Slice index 335; Field of view 400 mm wide, 0.80 mm slice spacing; Computed tomography
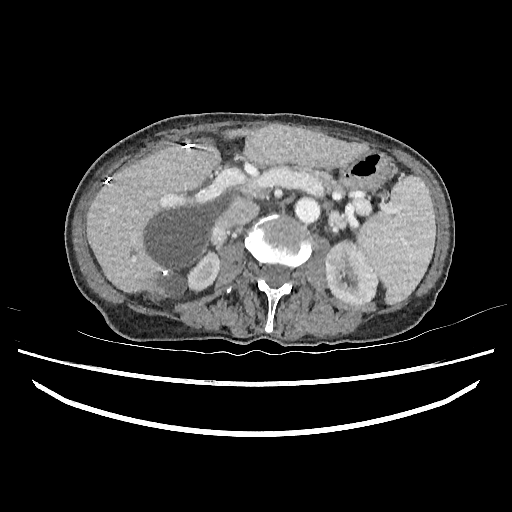
3 liver regions are bounded by box=[225, 126, 365, 167]; box=[227, 187, 238, 204]; box=[86, 144, 220, 299]. 2 kidney regions are bounded by box=[325, 242, 375, 305]; box=[188, 253, 219, 289]. 2 liver lesion regions appear at box=[159, 273, 185, 297]; box=[143, 189, 233, 270].